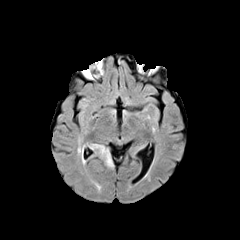
FLAIR MR.
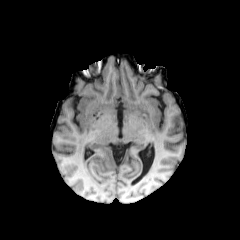
T1-weighted magnetic resonance.
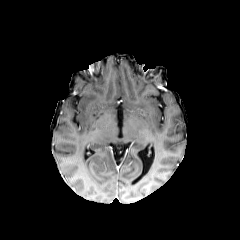
Post-contrast T1-weighted MRI of the same slice.
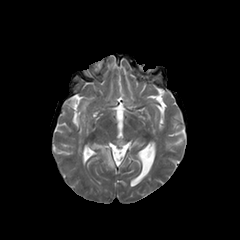
T2-weighted MR.
Edema at bbox(89, 144, 114, 168); bbox(78, 145, 85, 164).